Slice 27/33, MRI

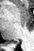
{
  "posterior_hippocampus": [
    "bbox=[13, 41, 19, 43]"
  ]
}